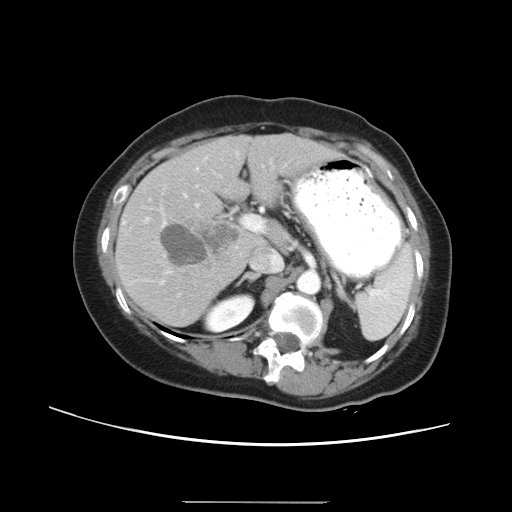
CT, Abdomen
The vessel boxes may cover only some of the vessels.
Hepatic vessel: bbox(184, 193, 186, 196); bbox(166, 270, 170, 272); bbox(196, 168, 198, 169); bbox(196, 204, 198, 206).
Liver tumor: bbox(159, 225, 238, 266).